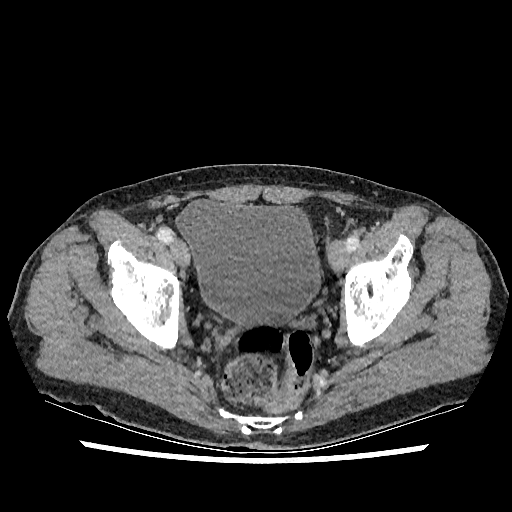

CT scan slice. Pelvis. {
  "urinary_bladder": [
    "(176, 198, 321, 332)"
  ]
}